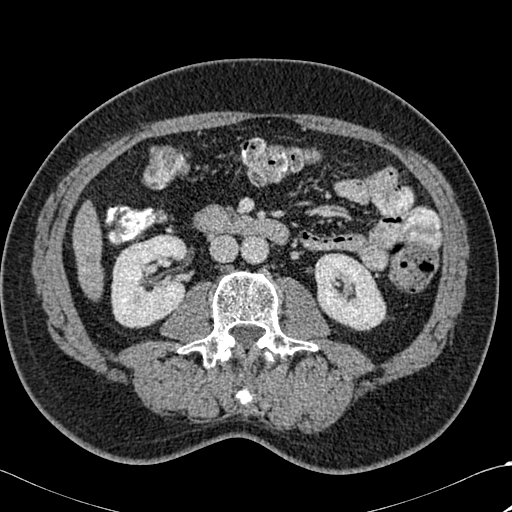
Computed tomography

The hepatic lesion lies within 86 253 97 263. The liver lies within 74 212 102 296. 2 bone regions are located at 178 271 317 367, 237 385 252 404. 2 kidney regions appear at 112 235 185 326, 316 254 384 329.